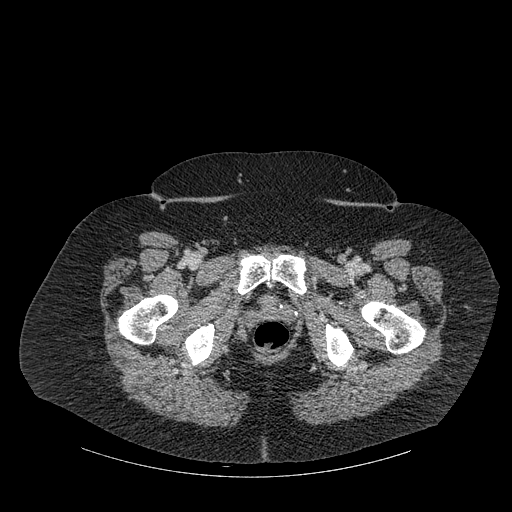
CT slice
5 bone regions are located at [361,301,424,353], [185,324,214,365], [118,294,177,344], [237,255,306,294], [326,324,353,366].